Head
FLAIR MR image.
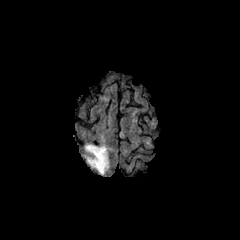
T1-weighted MR image.
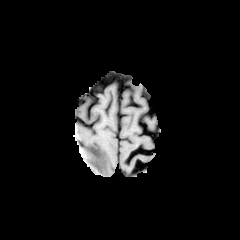
Post-contrast T1-weighted magnetic resonance.
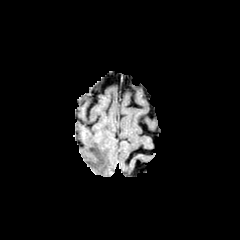
T2-weighted MR.
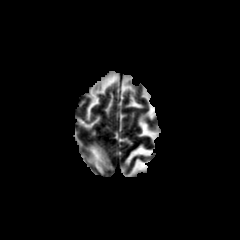
The edema is at (x1=85, y1=144, x2=110, y2=174).